Slice 48/155. Brain.
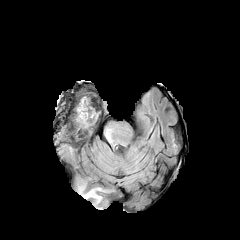
FLAIR MRI.
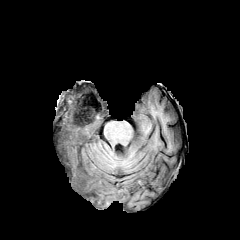
T1-weighted magnetic resonance of the same slice.
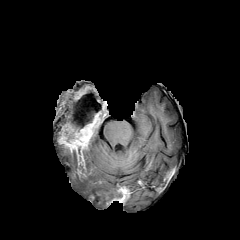
Post-contrast T1-weighted magnetic resonance of the same slice.
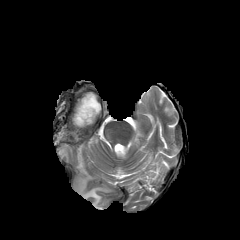
Same slice, T2-weighted magnetic resonance.
3 edema regions appear at (76, 169, 113, 209), (84, 147, 91, 167), (72, 100, 87, 128). The non-enhancing tumor core is bounded by (60, 102, 100, 169). 2 enhancing tumor regions are located at (57, 132, 66, 143), (84, 113, 98, 127).